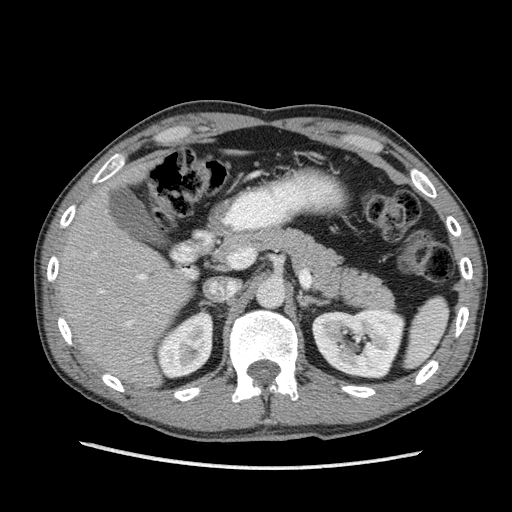 CT slice.
{"liver": ["(x1=54, y1=161, x2=191, y2=389)"], "kidney": ["(x1=160, y1=314, x2=211, y2=376)", "(x1=313, y1=309, x2=402, y2=376)"]}